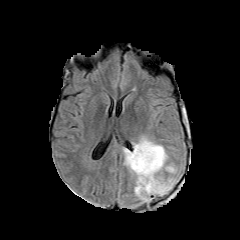
FLAIR MRI.
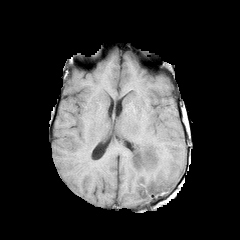
T1-weighted MR.
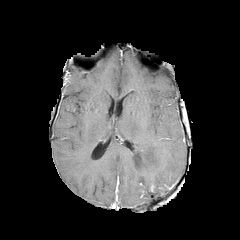
Post-contrast T1-weighted MR image of the same slice.
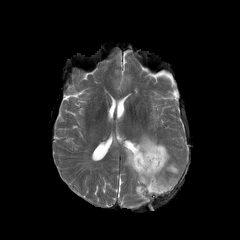
T2-weighted MR.
Head
Edema: bbox=[123, 135, 178, 203].